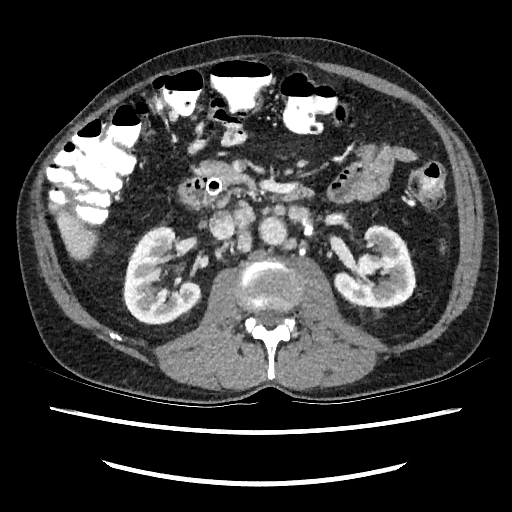
Computed tomography
Segmented structures:
* liver: region(58, 211, 95, 258)
* kidney: region(124, 228, 199, 323); region(336, 226, 414, 306)